Slice 14/41 | CT scan slice | Liver
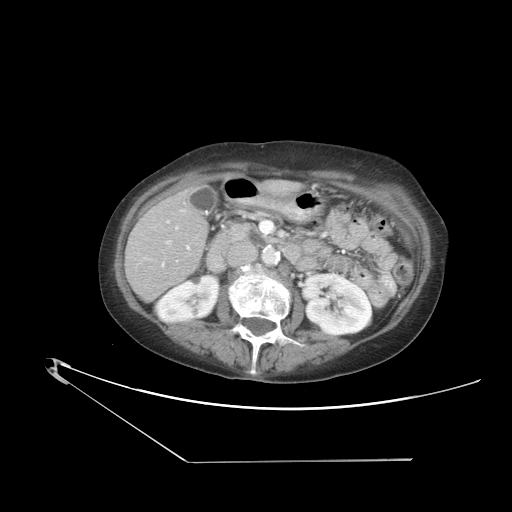

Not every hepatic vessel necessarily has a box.
hepatic vessel: x1=186 y1=246 x2=189 y2=249, x1=167 y1=240 x2=170 y2=243, x1=167 y1=220 x2=169 y2=222, x1=162 y1=262 x2=164 y2=265, x1=181 y1=210 x2=184 y2=211